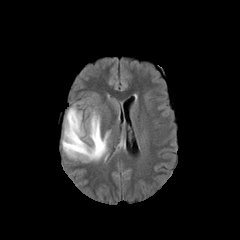
FLAIR MR image.
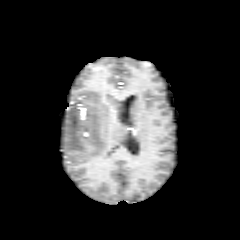
Same slice, T1-weighted MR.
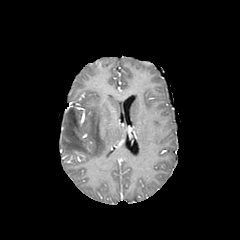
Post-contrast T1-weighted MRI of the same slice.
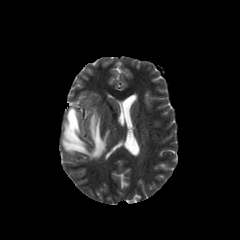
Same slice, T2-weighted magnetic resonance.
Image size 240x240. Head.
Edema: (left=62, top=108, right=108, bottom=159).